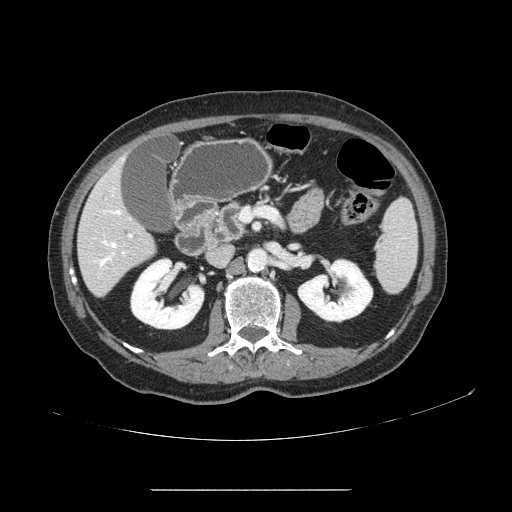 512x512. CT image. Abdomen. • pancreas: (x1=212, y1=201, x2=246, y2=241)